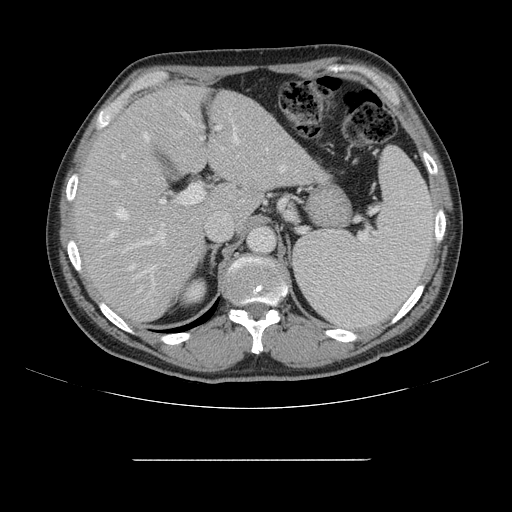

CT image; Abdomen

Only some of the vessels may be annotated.
Top 15 of 20 hepatic vessel regions: bounding box [x1=116, y1=207, x2=127, y2=218], [x1=200, y1=136, x2=203, y2=139], [x1=160, y1=198, x2=165, y2=203], [x1=216, y1=126, x2=221, y2=129], [x1=280, y1=166, x2=285, y2=171], [x1=233, y1=126, x2=238, y2=142], [x1=109, y1=181, x2=115, y2=183], [x1=136, y1=266, x2=154, y2=286], [x1=179, y1=184, x2=204, y2=204], [x1=158, y1=232, x2=162, y2=236], [x1=181, y1=111, x2=188, y2=118], [x1=122, y1=237, x2=156, y2=254], [x1=102, y1=232, x2=117, y2=241], [x1=129, y1=265, x2=133, y2=269], [x1=137, y1=288, x2=141, y2=291].